FLAIR MR image.
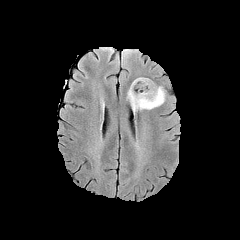
T1-weighted MRI.
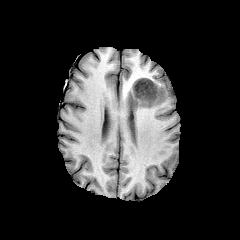
Post-contrast T1-weighted MR.
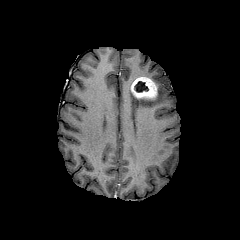
T2-weighted MR image.
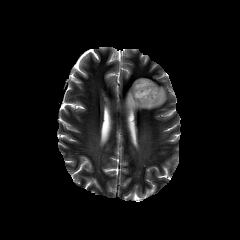
Head, 240x240 px
enhancing_tumor:
  - 130, 77, 156, 98
non-enhancing_tumor_core:
  - 134, 81, 148, 92
  - 133, 90, 158, 101
edema:
  - 126, 83, 166, 117